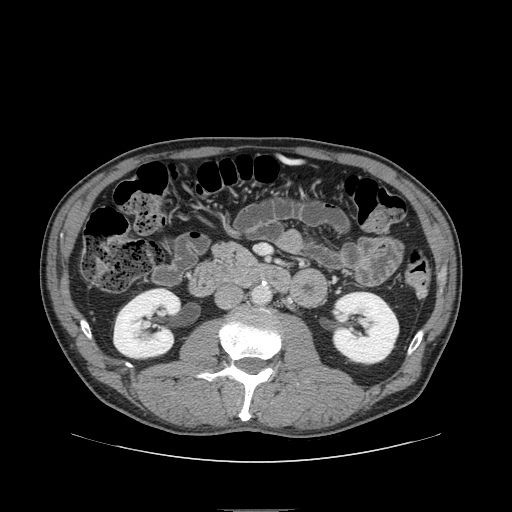 CT; 512x512; Abdomen
The pancreas is at box(213, 243, 255, 265).